Head.
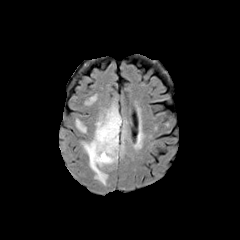
FLAIR MR.
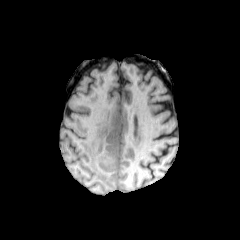
T1-weighted magnetic resonance of the same slice.
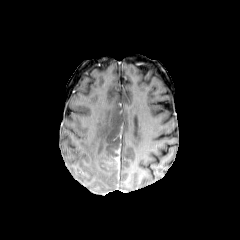
Post-contrast T1-weighted magnetic resonance of the same slice.
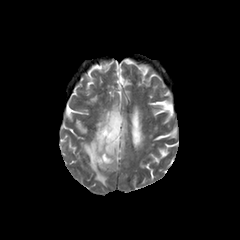
T2-weighted MR image.
{
  "enhancing_tumor": [
    "[114, 148, 120, 169]"
  ],
  "non-enhancing_tumor_core": [
    "[107, 146, 120, 167]"
  ],
  "edema": [
    "[81, 102, 128, 185]"
  ]
}